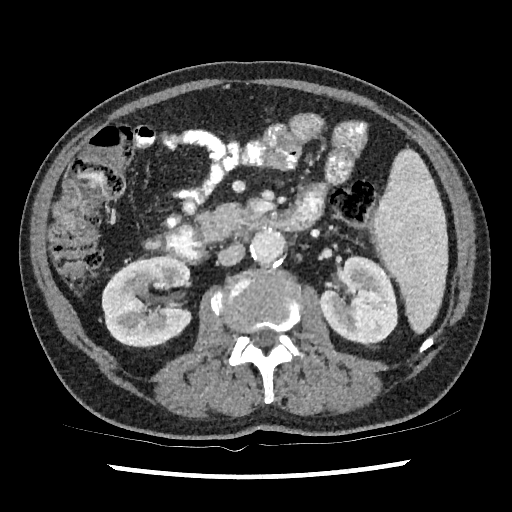

CT slice.
Kidney: box(319, 257, 396, 343); box(102, 255, 190, 346).